FLAIR magnetic resonance.
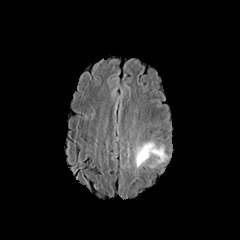
T1-weighted MRI.
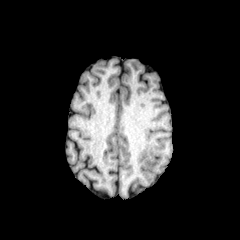
Post-contrast T1-weighted MR.
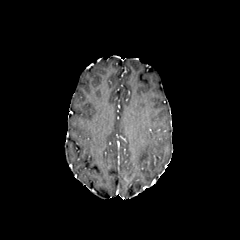
T2-weighted MRI.
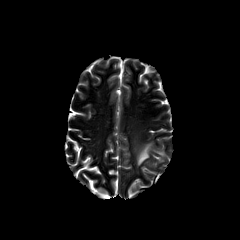
Brain | 240x240
edema: x1=135 y1=141 x2=162 y2=166